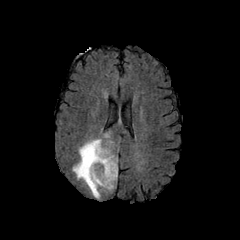
FLAIR MR.
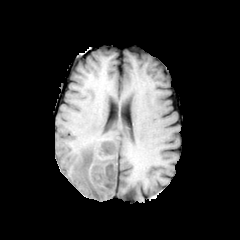
T1-weighted MR.
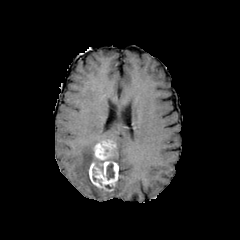
Same slice, post-contrast T1-weighted magnetic resonance.
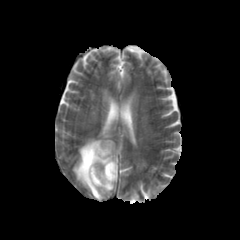
T2-weighted MR of the same slice.
Head. 240x240.
* edema: 72,138,101,198
* non-enhancing tumor core: 107,164,114,179
* enhancing tumor: 89,140,118,192